Field of view 339 mm wide, 0.80 mm slice spacing, Slice index 276, Image size 512x512, CT slice, Liver 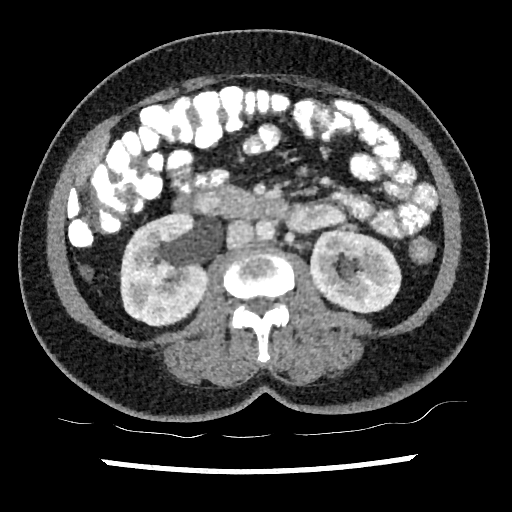
• liver: x1=75, y1=133, x2=107, y2=186
• kidney: x1=121, y1=214, x2=207, y2=325; x1=311, y1=231, x2=400, y2=312